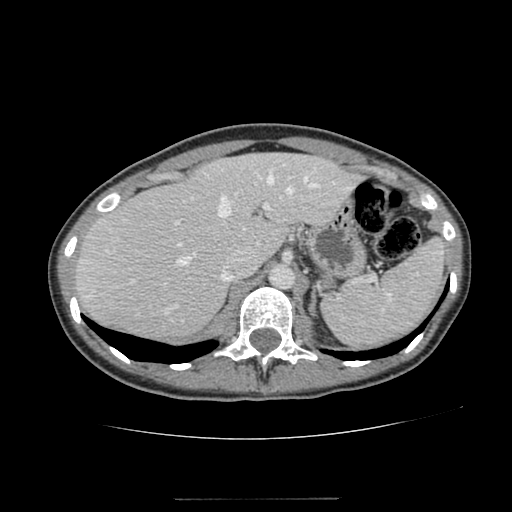 CT
The liver lies within x1=76, y1=152, x2=364, y2=340.